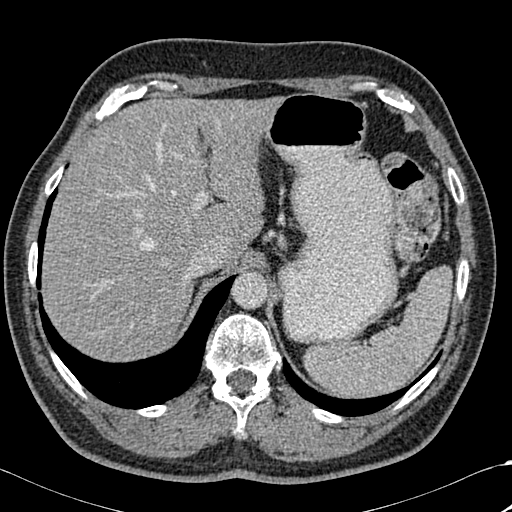

512x512 px. CT image. Abdomen.
Liver = rect(43, 99, 276, 361).
Bone = rect(204, 314, 281, 432); rect(45, 167, 62, 194); rect(313, 409, 341, 422); rect(377, 90, 413, 112); rect(139, 405, 165, 416); rect(28, 243, 37, 282); rect(457, 260, 468, 298); rect(52, 353, 84, 396); rect(96, 83, 147, 119); rect(396, 368, 436, 408); rect(448, 169, 463, 202).
Lung = rect(38, 275, 235, 409); rect(283, 351, 441, 416); rect(36, 188, 57, 289).